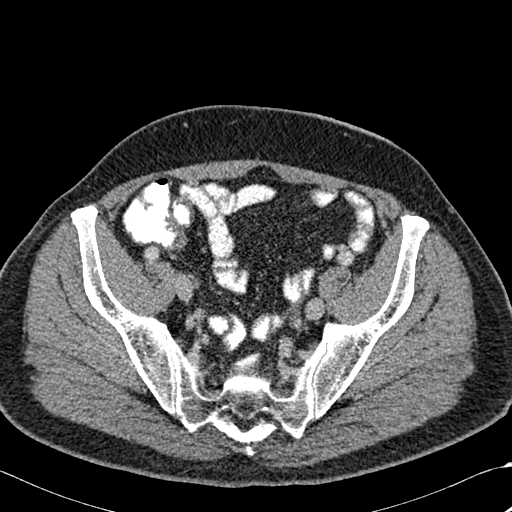
CT scan slice
<segmentation>
  <bone>box(71, 206, 428, 443)</bone>
</segmentation>